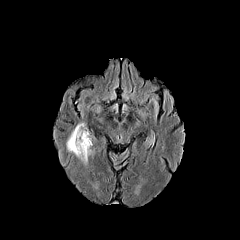
FLAIR magnetic resonance.
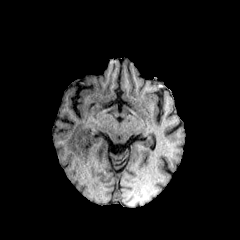
T1-weighted MRI of the same slice.
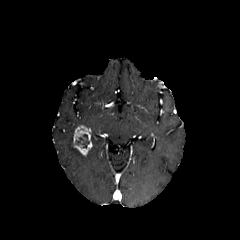
Post-contrast T1-weighted MR of the same slice.
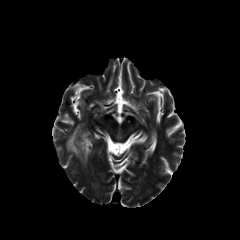
T2-weighted MR image.
Head; 240x240
<segmentation>
  <non-enhancing_tumor_core>box(75, 134, 90, 147)</non-enhancing_tumor_core>
  <enhancing_tumor>box(73, 125, 92, 155)</enhancing_tumor>
  <edema>box(65, 130, 101, 164)</edema>
</segmentation>